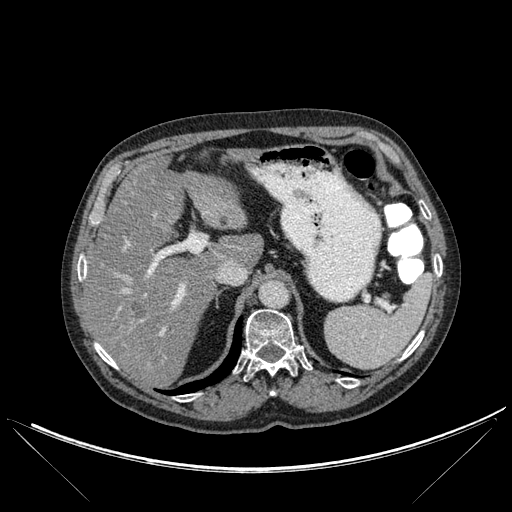 CT scan slice; 512x512

Lung: (162, 317, 241, 394).
Liver: (226, 149, 256, 161), (84, 157, 263, 388).
Liver lesion: (133, 301, 144, 318).
Bone: (401, 331, 423, 359), (234, 309, 311, 375), (174, 394, 197, 401), (420, 201, 430, 218), (77, 257, 86, 280), (94, 343, 117, 368), (434, 254, 442, 276), (337, 378, 359, 388).